CT | Slice 17/122 | Abdomen 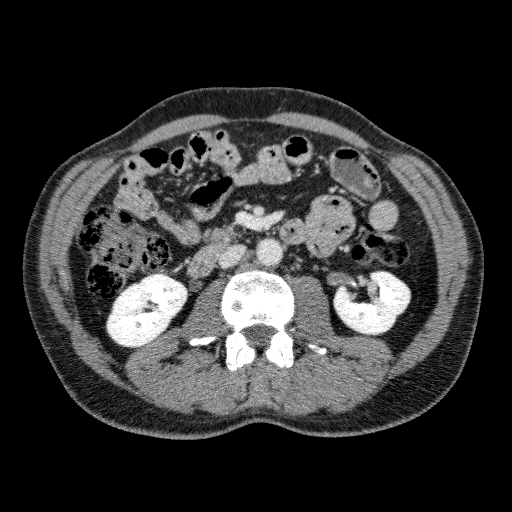
kidney: (334,272,409,333), (107,274,186,346)